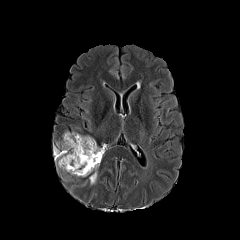
FLAIR MR.
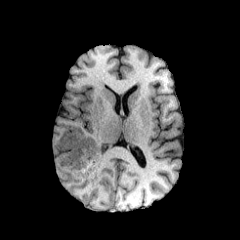
T1-weighted magnetic resonance.
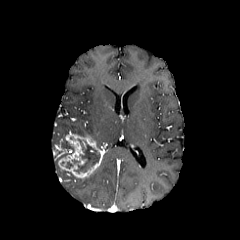
Post-contrast T1-weighted MR image of the same slice.
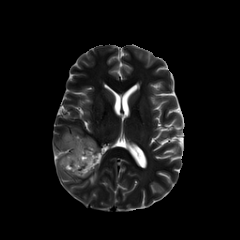
Same slice, T2-weighted magnetic resonance.
Image size 240x240
Segmented structures:
- edema: {"x1": 88, "y1": 170, "x2": 97, "y2": 184}
- non-enhancing tumor core: {"x1": 73, "y1": 138, "x2": 100, "y2": 174}, {"x1": 60, "y1": 136, "x2": 74, "y2": 158}, {"x1": 60, "y1": 159, "x2": 80, "y2": 169}
- enhancing tumor: {"x1": 58, "y1": 132, "x2": 104, "y2": 177}